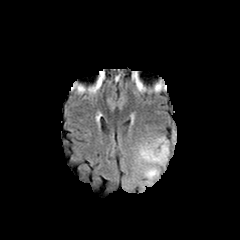
FLAIR MR image.
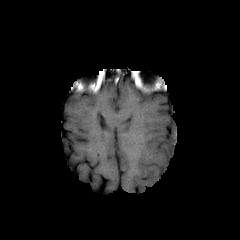
T1-weighted MR image.
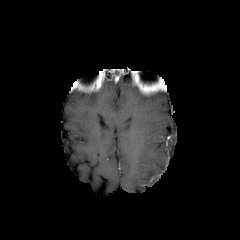
Post-contrast T1-weighted MR image of the same slice.
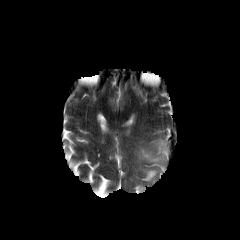
T2-weighted MRI.
Head
The edema is located at rect(137, 136, 169, 191).